Liver, CT scan slice, 512x512 px

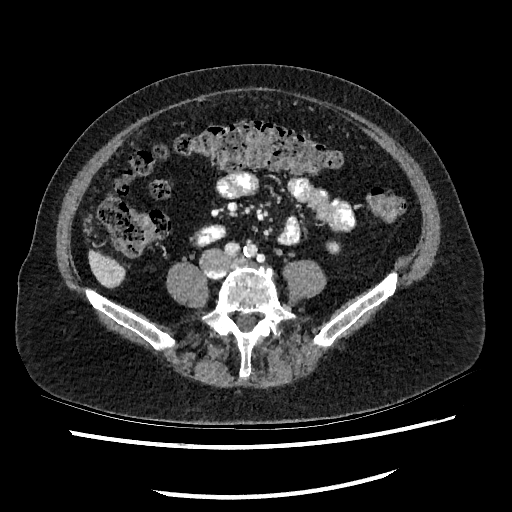

- liver: l=89, t=253, r=122, b=285